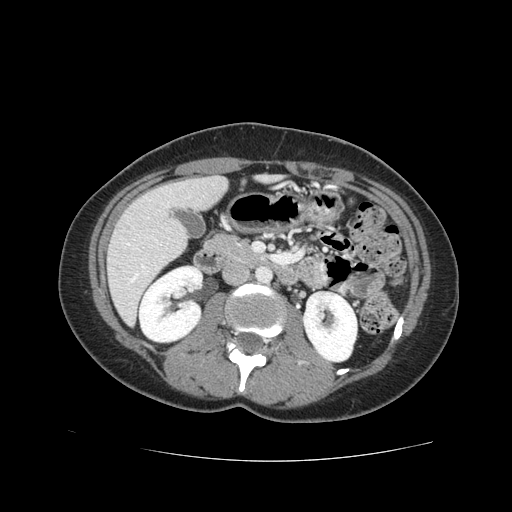
CT | 512x512 px
<segmentation>
  <pancreas>208,234,259,264</pancreas>
</segmentation>